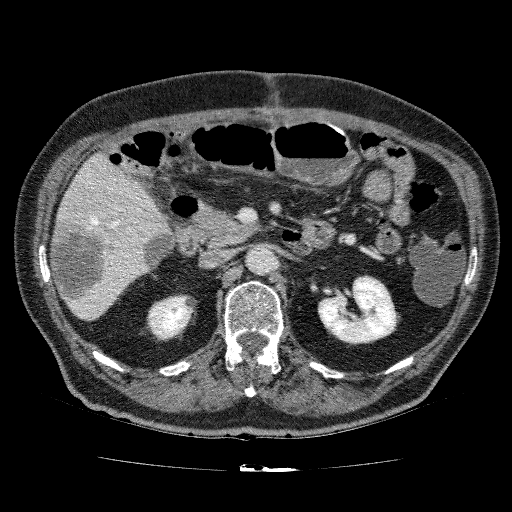
CT

2 kidney regions are bounded by 318, 276, 396, 343; 147, 295, 192, 339. The liver is at 56, 151, 169, 321. 2 focal liver lesion regions appear at 50, 219, 119, 302; 139, 227, 173, 270.